Abdomen. Image size 512x512. CT image. Slice 51 of 85.

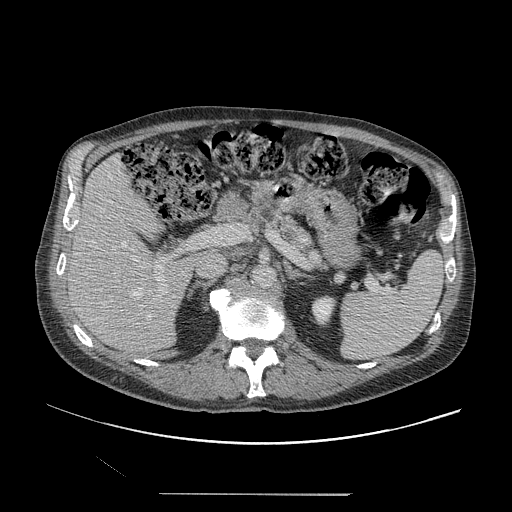

The pancreas lies within box=[244, 200, 328, 270].